FLAIR MR image.
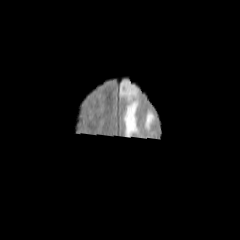
T1-weighted MR image.
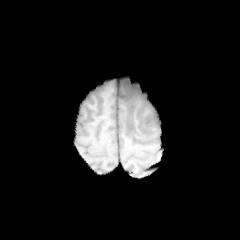
Post-contrast T1-weighted magnetic resonance.
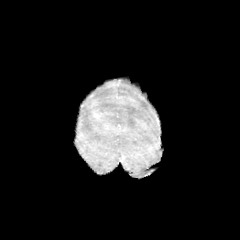
T2-weighted MR.
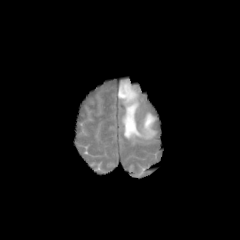
240x240 px
Edema: [x1=118, y1=77, x2=157, y2=140].